FLAIR MRI.
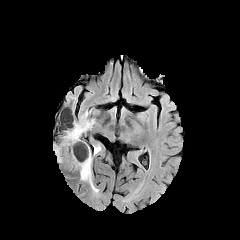
T1-weighted MR.
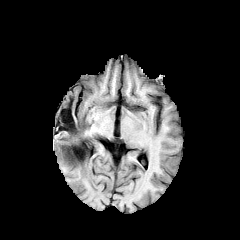
Post-contrast T1-weighted MR image.
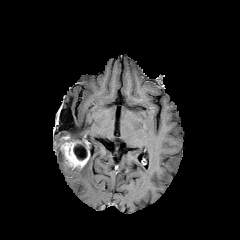
T2-weighted magnetic resonance.
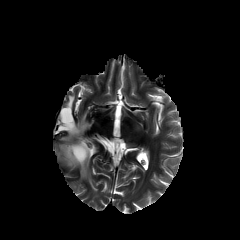
Image size 240x240
Findings:
* non-enhancing tumor core: <bbox>55, 138, 65, 153</bbox>, <bbox>73, 138, 86, 161</bbox>
* edema: <bbox>74, 152, 98, 193</bbox>, <bbox>93, 144, 100, 154</bbox>, <bbox>55, 146, 63, 162</bbox>, <bbox>57, 109, 94, 143</bbox>
* enhancing tumor: <bbox>60, 136, 89, 167</bbox>